CT slice 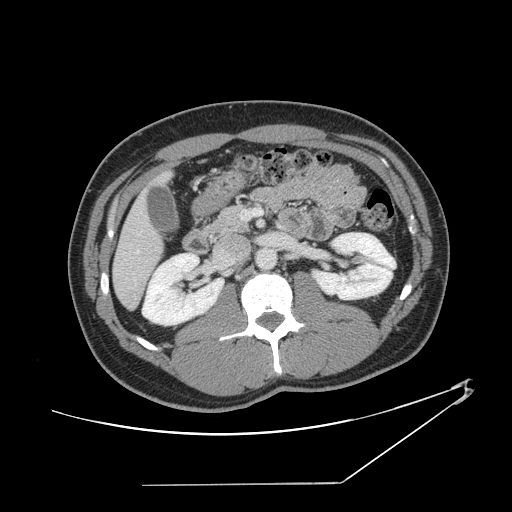 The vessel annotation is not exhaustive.
The hepatic vessel is at (x1=136, y1=251, x2=138, y2=253).